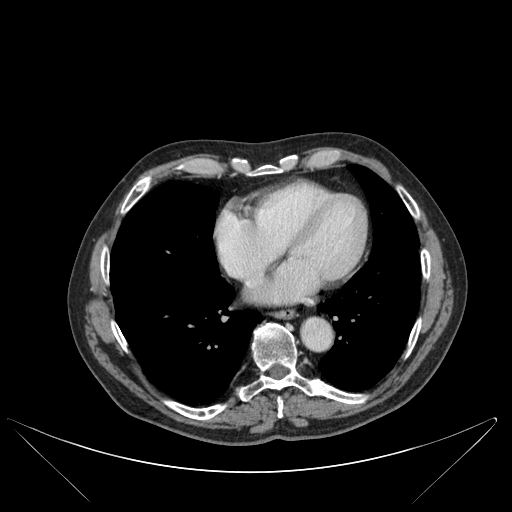
512x512 px. Computed tomography.

Segmented structures:
* bone: {"x1": 407, "y1": 319, "x2": 421, "y2": 355}, {"x1": 249, "y1": 166, "x2": 281, "y2": 175}, {"x1": 421, "y1": 249, "x2": 430, "y2": 277}, {"x1": 100, "y1": 251, "x2": 109, "y2": 281}, {"x1": 401, "y1": 192, "x2": 418, "y2": 217}, {"x1": 121, "y1": 177, "x2": 150, "y2": 212}, {"x1": 239, "y1": 323, "x2": 365, "y2": 403}, {"x1": 111, "y1": 322, "x2": 126, "y2": 350}, {"x1": 165, "y1": 401, "x2": 225, "y2": 419}, {"x1": 277, "y1": 397, "x2": 282, "y2": 417}
* lung: {"x1": 319, "y1": 164, "x2": 419, "y2": 391}, {"x1": 110, "y1": 181, "x2": 261, "y2": 404}